240x240. Head. Slice 99 of 155.
FLAIR MR image.
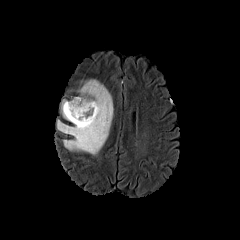
T1-weighted MR image.
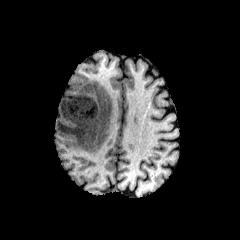
Post-contrast T1-weighted MR.
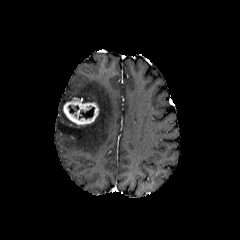
T2-weighted MR image.
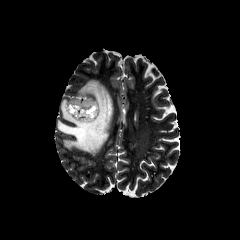
Enhancing tumor — [63,96,99,127].
Edema — [57,79,113,156].
Non-enhancing tumor core — [68,105,79,113], [82,97,95,103], [78,107,95,119].